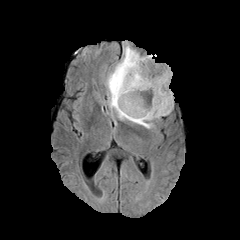
FLAIR magnetic resonance.
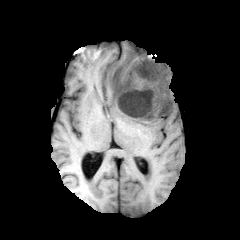
T1-weighted magnetic resonance.
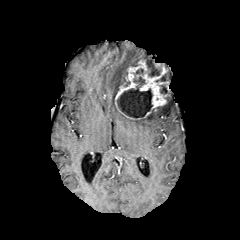
Post-contrast T1-weighted magnetic resonance of the same slice.
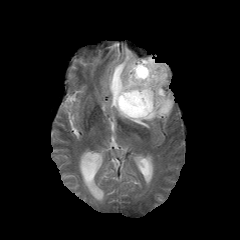
Same slice, T2-weighted MR.
Head.
• non-enhancing tumor core: <bbox>118, 76, 152, 116</bbox>, <bbox>147, 60, 160, 76</bbox>, <bbox>160, 85, 166, 94</bbox>
• edema: <bbox>104, 46, 172, 128</bbox>
• enhancing tumor: <bbox>114, 59, 169, 120</bbox>